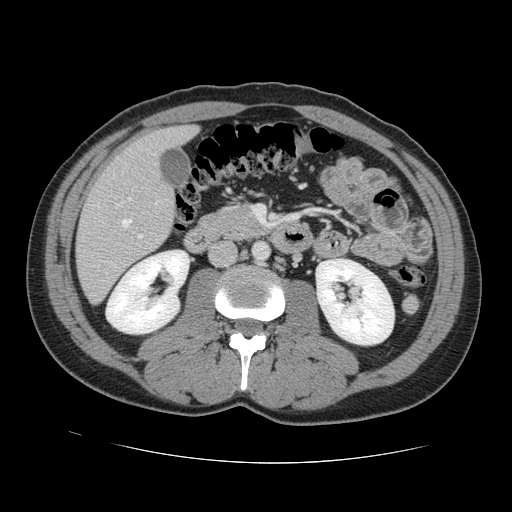

CT image, Liver
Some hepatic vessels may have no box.
Findings:
• hepatic vessel: 116 203 121 206, 138 235 141 237, 110 262 116 266, 155 200 160 205, 122 219 130 226, 127 198 130 200, 153 153 155 154